Slice 20/42. Image size 38x50. Image width 38 mm. Medial temporal lobe. MRI.
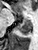

Segmented structures:
* anterior hippocampus: <box>23,19,26,19</box>
* posterior hippocampus: <box>16,20,31,35</box>